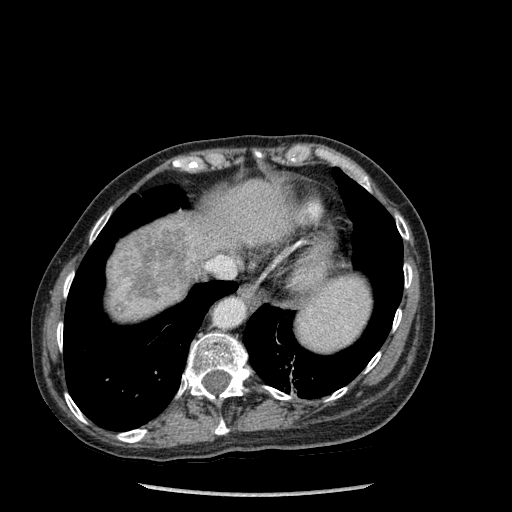 Image size 512x512; Computed tomography

The focal liver lesion is located at 129,229,187,298. 15 bone regions appear at 263,386,291,399; 393,309,401,330; 117,429,146,442; 63,271,74,297; 359,175,370,190; 403,263,412,287; 364,352,380,373; 335,160,356,172; 89,209,111,242; 326,387,347,401; 215,418,228,434; 65,393,86,423; 56,322,62,350; 395,214,408,239; 177,332,250,404. 2 liver regions appear at 106,179,292,319; 298,212,308,222. 2 lung regions are located at 63,185,237,431; 243,168,403,398.